Liver, CT image, Image width 327 mm, 512x512

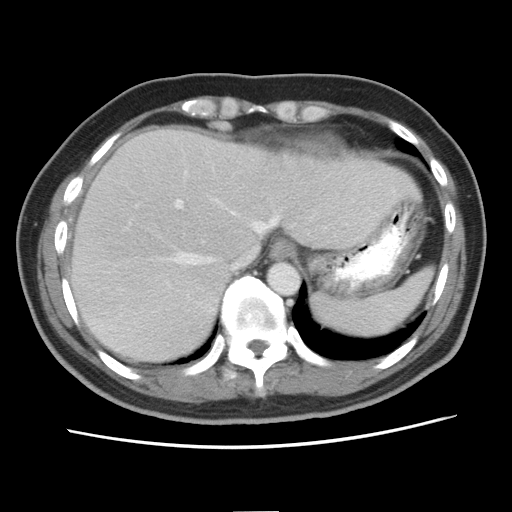 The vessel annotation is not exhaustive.
6 hepatic vessel regions appear at rect(230, 211, 237, 215); rect(184, 173, 186, 176); rect(252, 215, 279, 233); rect(175, 201, 182, 208); rect(168, 253, 212, 264); rect(211, 199, 222, 205).